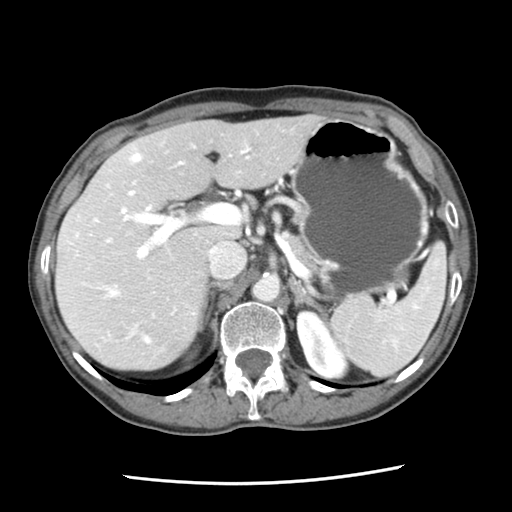

Abdomen | CT image
Pancreas: bounding box (left=291, top=236, right=317, bottom=270).